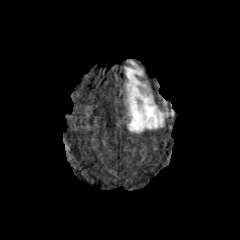
FLAIR MRI.
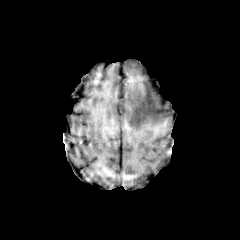
T1-weighted MR.
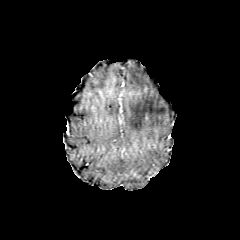
Post-contrast T1-weighted MR.
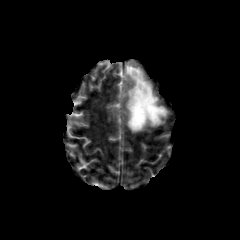
Same slice, T2-weighted MR.
The edema appears at box(124, 61, 168, 132).